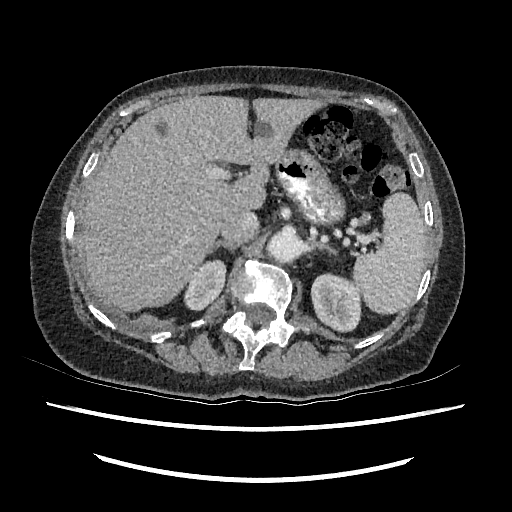

CT scan slice
kidney: <bbox>185, 261, 225, 309</bbox>, <bbox>311, 274, 360, 331</bbox> | liver lesion: <bbox>155, 123, 165, 133</bbox>, <bbox>255, 122, 270, 136</bbox> | liver: <bbox>85, 96, 325, 311</bbox>